FLAIR MR.
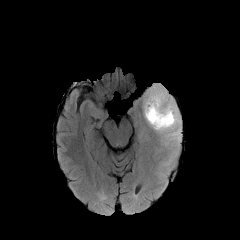
T1-weighted MR.
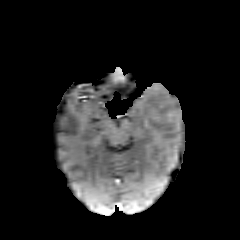
Post-contrast T1-weighted MRI.
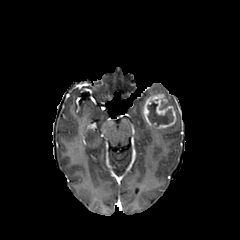
T2-weighted magnetic resonance.
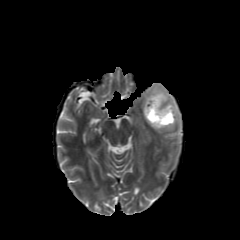
Brain
Enhancing tumor at (x1=143, y1=93, x2=176, y2=128).
Non-enhancing tumor core at (x1=148, y1=103, x2=173, y2=125).
Edema at (x1=142, y1=83, x2=182, y2=169).